512x512. Slice 377/781. CT. Abdomen.
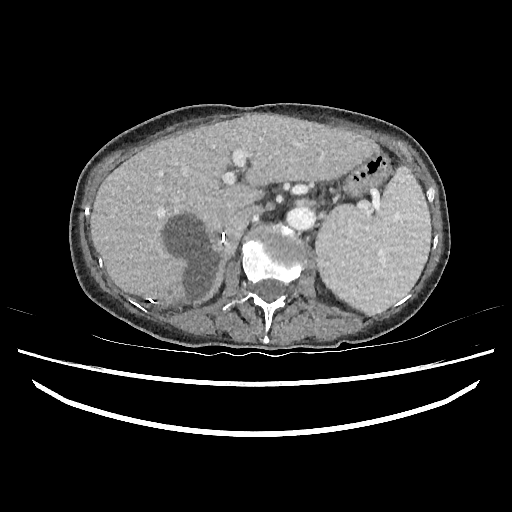 liver_lesion:
  - (left=165, top=215, right=218, bottom=296)
liver:
  - (left=91, top=115, right=375, bottom=304)